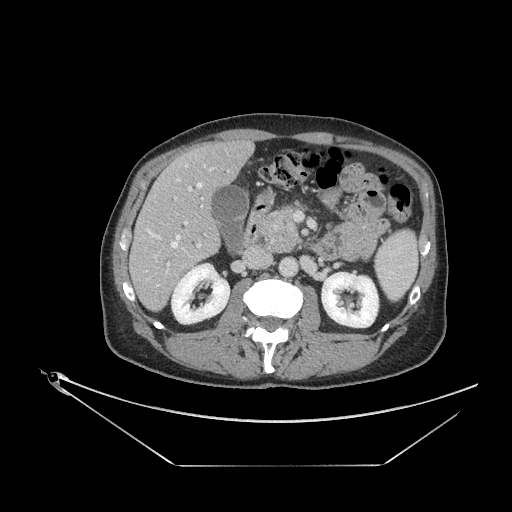

CT

Pancreas: bounding box (260, 207, 302, 252).
Pancreatic tumor: bounding box (275, 222, 298, 246).